512x512, Abdomen, Computed tomography, Image width 438 mm
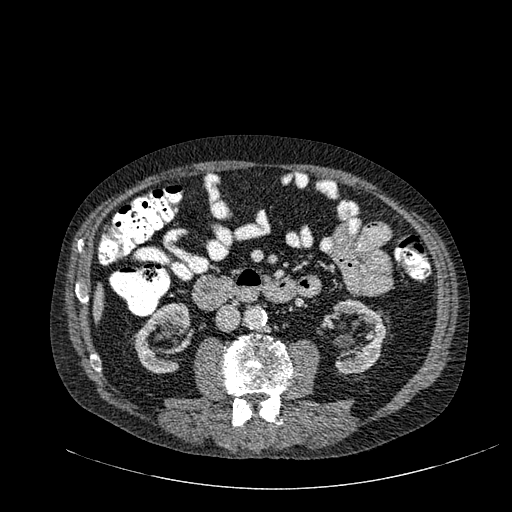
Liver = 94:286:102:321.
Kidney = 134:303:193:373, 321:301:385:374.